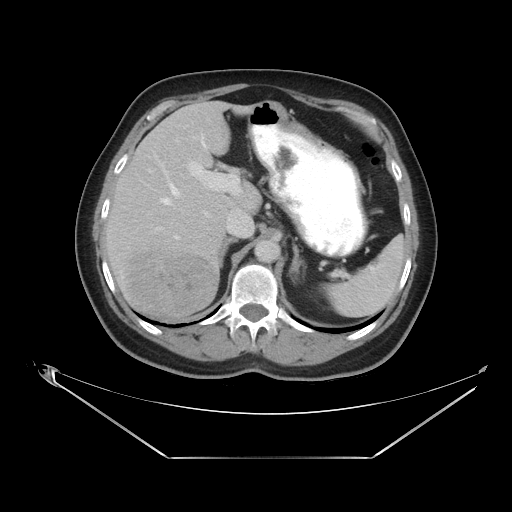 CT

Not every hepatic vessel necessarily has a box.
<segmentation>
  <hepatic_vessel>[161,199,171,204], [172,185,179,195], [188,161,214,187]</hepatic_vessel>
  <liver_tumor>[124,242,218,321]</liver_tumor>
</segmentation>